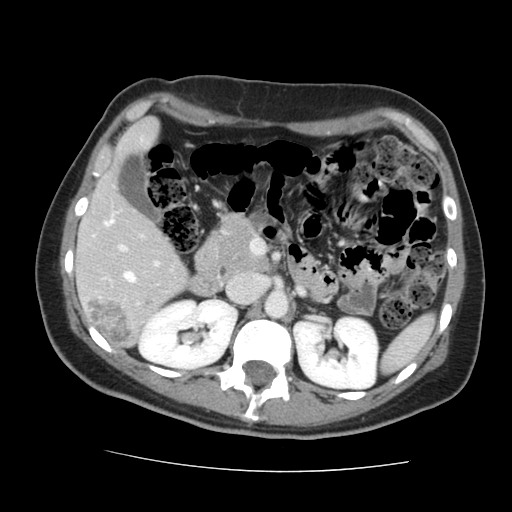
Abdomen | CT image
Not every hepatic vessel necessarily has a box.
The liver tumor appears at left=90, top=295, right=134, bottom=343. 4 hepatic vessel regions appear at left=104, top=218, right=113, bottom=225; left=124, top=272, right=134, bottom=282; left=119, top=246, right=124, bottom=250; left=154, top=262, right=157, bottom=265.